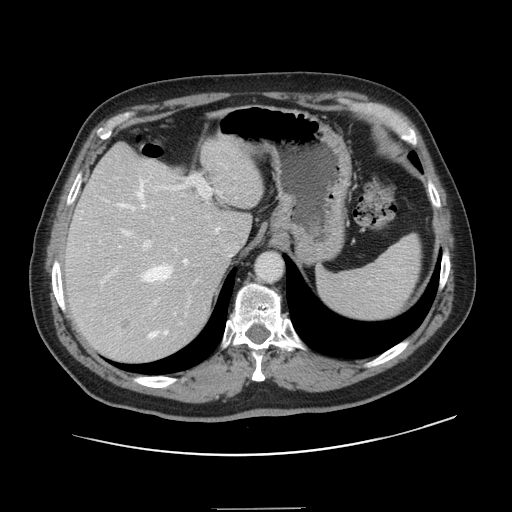

Abdomen | CT image

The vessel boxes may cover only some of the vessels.
Segmented structures:
- hepatic vessel: l=143, t=241, r=150, b=247; l=171, t=217, r=172, b=219; l=138, t=180, r=145, b=198; l=164, t=330, r=167, b=333; l=121, t=229, r=129, b=235; l=119, t=204, r=134, b=209; l=142, t=203, r=145, b=207; l=114, t=268, r=117, b=271; l=147, t=331, r=158, b=337; l=184, t=259, r=187, b=264; l=159, t=175, r=210, b=197; l=144, t=265, r=171, b=281